Slice 336/466, Abdomen, Computed tomography, Image width 344 mm 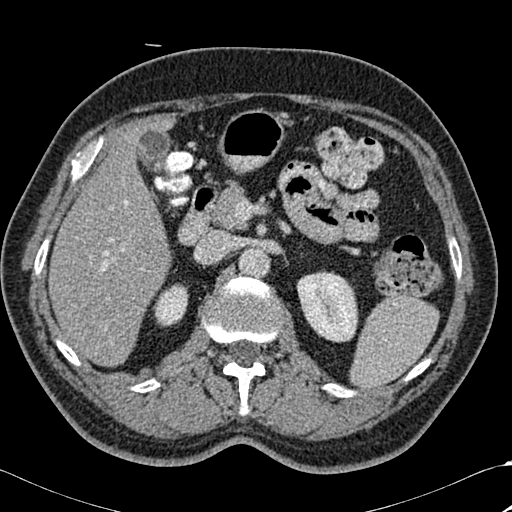

{"bone": ["l=35, t=240, r=48, b=273", "l=406, t=359, r=429, b=379", "l=324, t=384, r=353, b=396", "l=204, t=277, r=279, b=414", "l=71, t=162, r=76, b=177", "l=132, t=380, r=159, b=392", "l=449, t=239, r=461, b=276", "l=57, t=341, r=79, b=365"], "kidney": ["l=156, t=286, r=186, b=324", "l=298, t=273, r=356, b=341"], "liver": ["l=49, t=130, r=168, b=366"]}